240x240
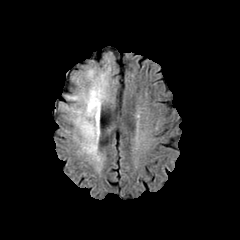
FLAIR MR.
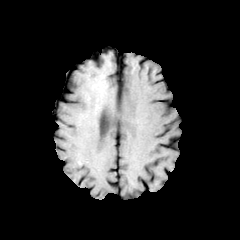
T1-weighted MRI of the same slice.
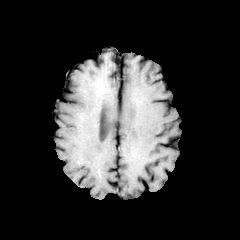
Post-contrast T1-weighted MR.
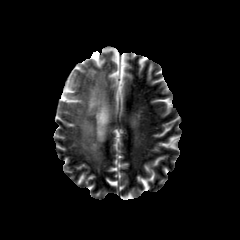
Same slice, T2-weighted MR image.
The non-enhancing tumor core is at left=90, top=86, right=104, bottom=115. 2 edema regions are bounded by left=91, top=74, right=106, bottom=104; left=74, top=87, right=100, bottom=161.